CT image. Slice index 173. Image width 353 mm. Image size 512x512. 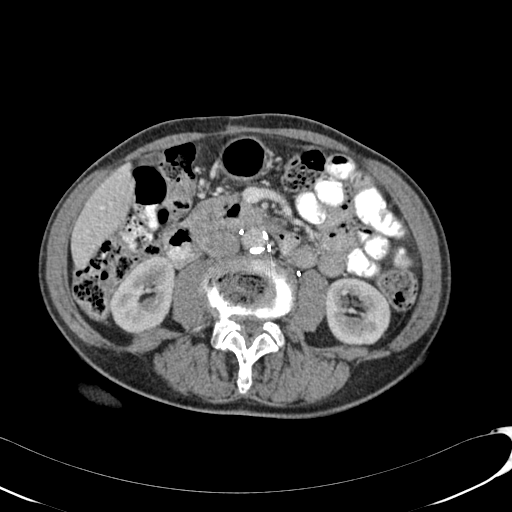

Segmented structures:
* liver: (72,163,134,268)
* kidney: (110,256,174,332), (325,279,389,344)